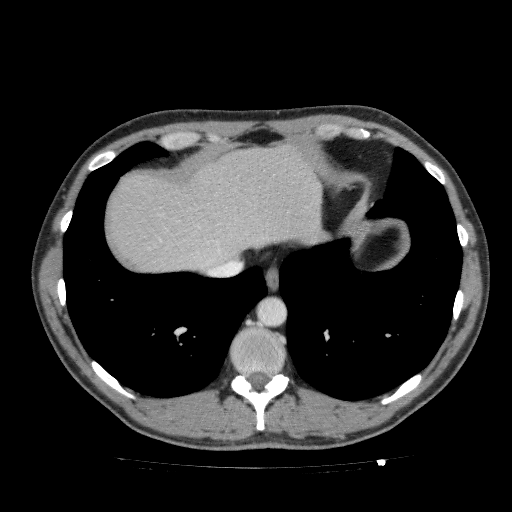
CT scan slice, Liver
liver:
  - bbox(105, 143, 331, 272)